Image width 500 mm. CT scan slice.

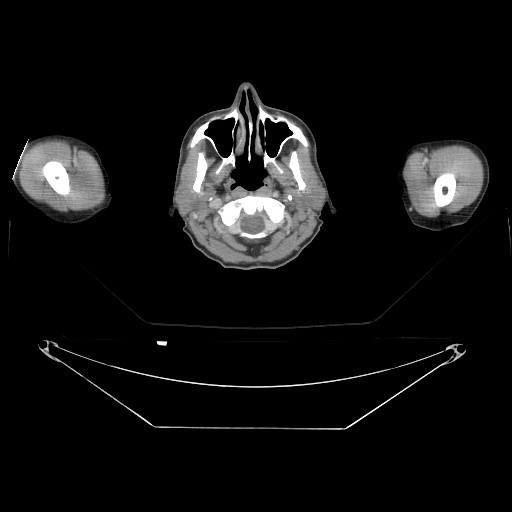 <segmentation>
  <bone>l=214, t=196, r=284, b=237; l=289, t=152, r=305, b=190; l=264, t=154, r=277, b=166; l=191, t=123, r=213, b=146; l=227, t=109, r=237, b=122; l=218, t=152, r=234, b=171; l=193, t=153, r=207, b=192; l=434, t=172, r=455, b=206; l=42, t=161, r=69, b=195; l=260, t=108, r=307, b=152</bone>
</segmentation>